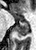
MRI, Medial temporal lobe

Annotated regions:
• anterior hippocampus: (14,14,15,17)
• posterior hippocampus: (13,23,28,37)